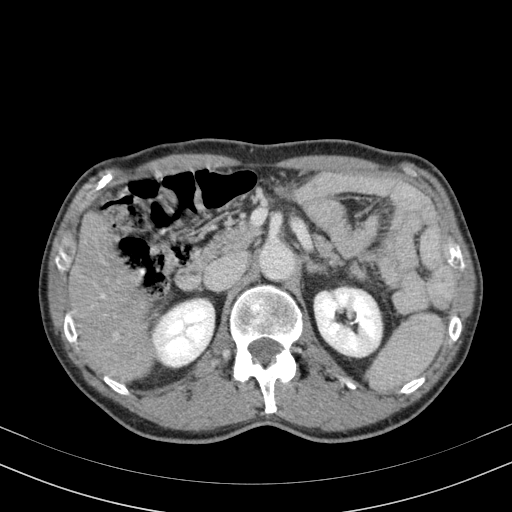 CT slice. {
  "liver": [
    "left=69, top=209, right=153, bottom=382"
  ],
  "kidney": [
    "left=153, top=299, right=213, bottom=365",
    "left=314, top=288, right=381, bottom=356"
  ]
}